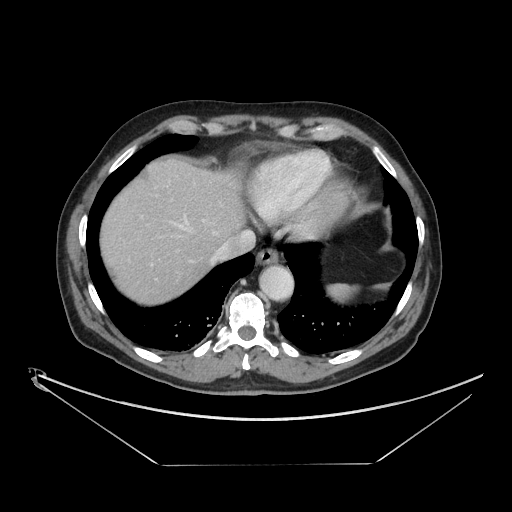
CT slice
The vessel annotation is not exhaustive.
Hepatic vessel — x1=218, y1=250, x2=219, y2=252; x1=171, y1=215, x2=187, y2=228; x1=214, y1=256, x2=215, y2=258.